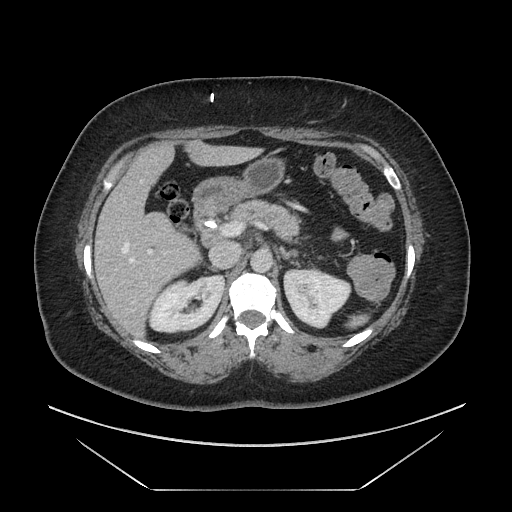 CT image; 512x512 px

{"pancreas": ["[233,201,298,238]"]}